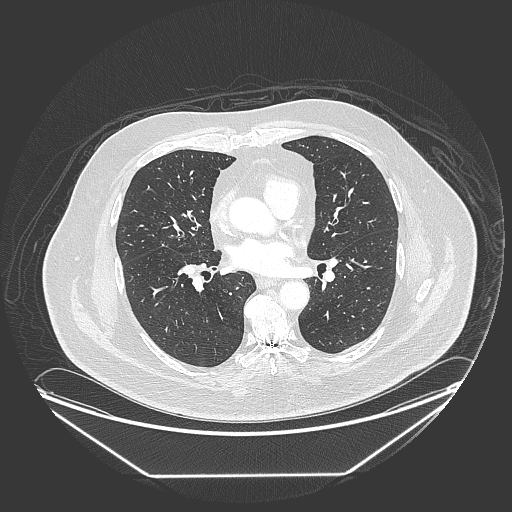
Thorax, 512x512 px, CT scan slice
The lung tumor is located at l=159, t=240, r=168, b=247.